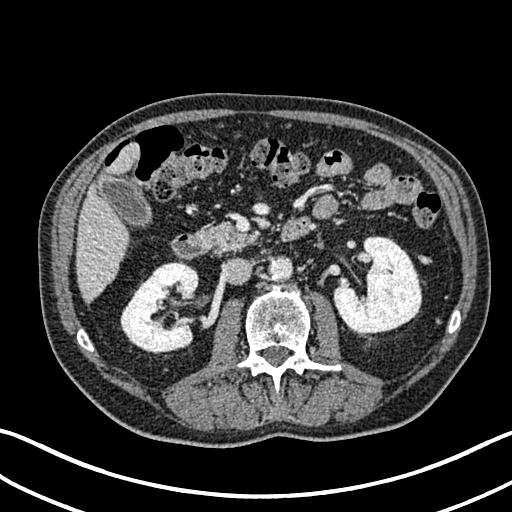 CT
kidney:
  - box=[121, 263, 197, 351]
  - box=[334, 237, 421, 332]
liver:
  - box=[77, 183, 128, 303]
  - box=[106, 143, 139, 173]